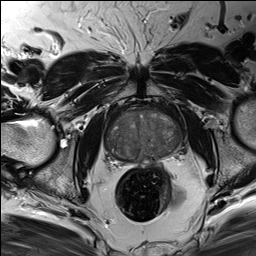
T2-weighted MR.
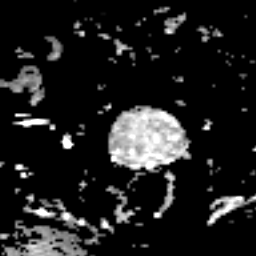
Same slice, ADC MRI.
256x256 px | Prostate
Prostate: bounding box <box>107,112,181,160</box>.